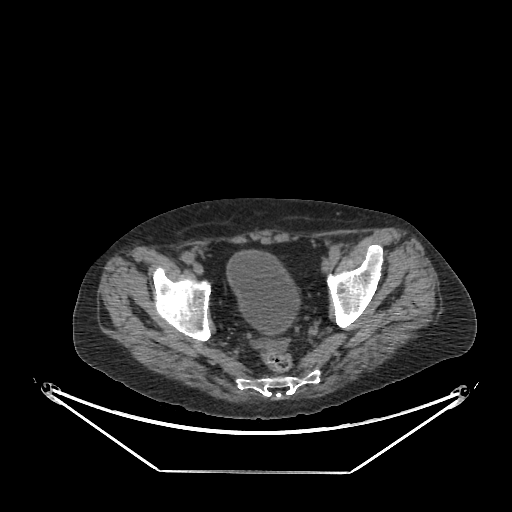 CT image; 512x512 px; Pelvis

The urinary bladder appears at {"x1": 226, "y1": 249, "x2": 300, "y2": 337}.